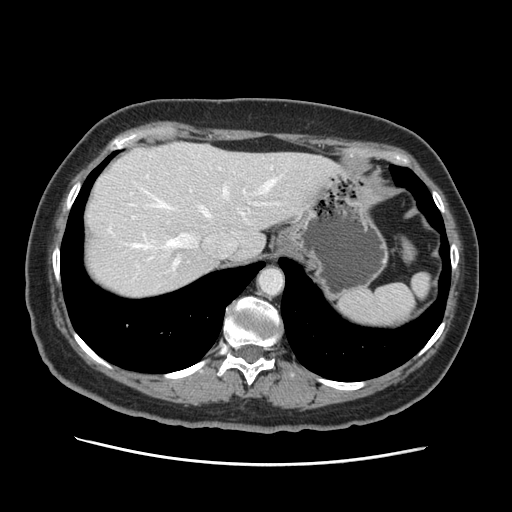

CT. Image size 512x512. Annotated regions:
• spleen: (left=338, top=273, right=432, bottom=328)